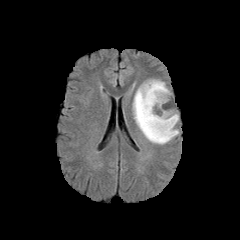
FLAIR MR.
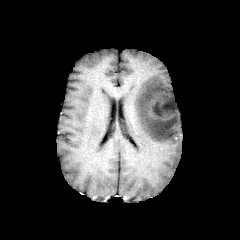
T1-weighted MR.
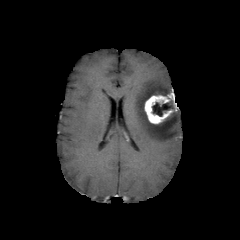
Same slice, post-contrast T1-weighted magnetic resonance.
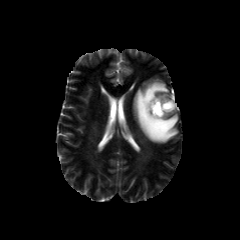
T2-weighted magnetic resonance.
Non-enhancing tumor core: l=152, t=101, r=172, b=116.
Enhancing tumor: l=144, t=89, r=177, b=124.
Edema: l=133, t=78, r=179, b=144.